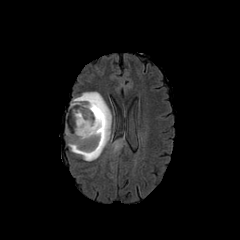
FLAIR magnetic resonance.
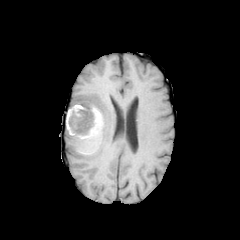
T1-weighted MR.
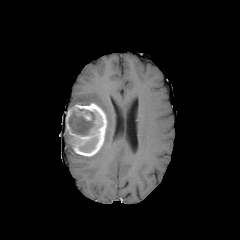
Post-contrast T1-weighted MR image.
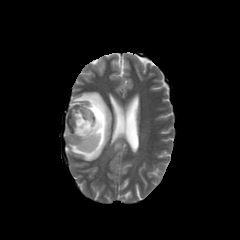
T2-weighted MRI.
The enhancing tumor is at x1=65, y1=102, x2=107, y2=156. The edema is at x1=68, y1=92, x2=112, y2=161. 2 non-enhancing tumor core regions are located at x1=69, y1=110, x2=101, y2=135; x1=80, y1=137, x2=97, y2=150.